CT slice | Slice index 355
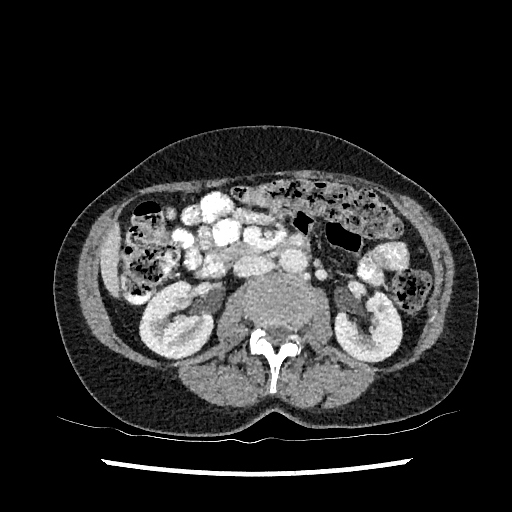 • liver: l=100, t=225, r=119, b=296
• kidney: l=335, t=293, r=401, b=361; l=140, t=282, r=212, b=357